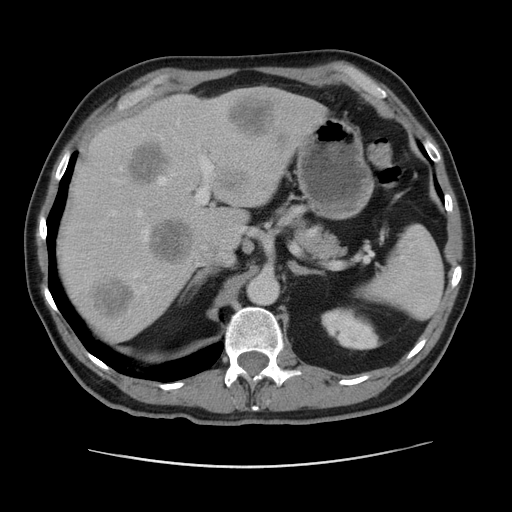 CT
6 focal liver lesion regions appear at 91 279 132 317, 128 144 165 183, 150 220 193 263, 227 96 277 137, 220 168 251 192, 276 131 290 145. The liver appears at 58 87 324 337. The kidney lies within 321 307 380 349.